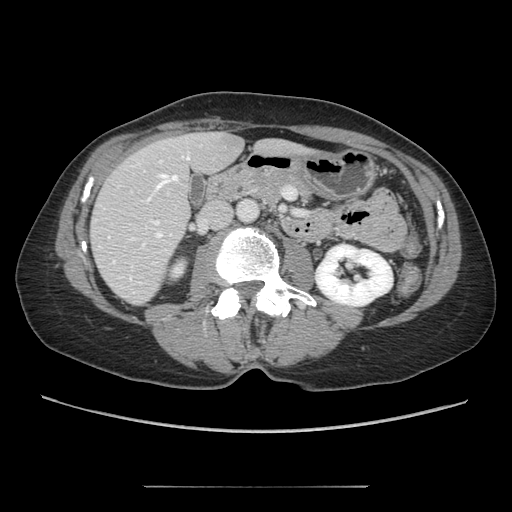
CT

The pancreas is bounded by box(224, 163, 315, 212).